Cardiac | MR image | Image size 320x320

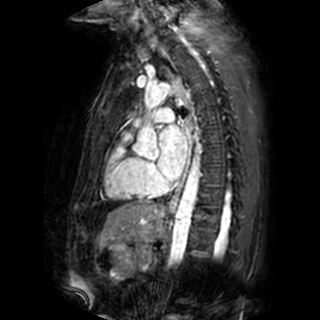 The left atrium appears at rect(158, 125, 186, 179).